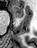

Hippocampus, MR image
<segmentation>
  <anterior_hippocampus>l=12, t=5, r=23, b=17</anterior_hippocampus>
</segmentation>